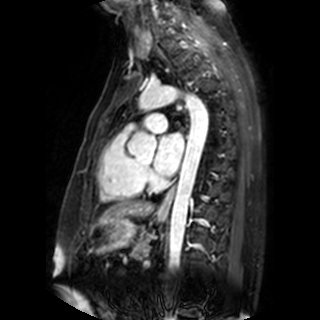 MR image
Annotated regions:
* left atrium: x1=153 y1=132 x2=183 y2=175